Slice index 104
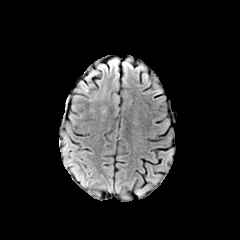
FLAIR MR.
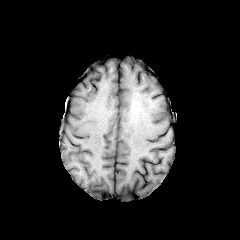
T1-weighted magnetic resonance of the same slice.
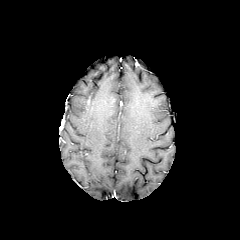
Post-contrast T1-weighted MR.
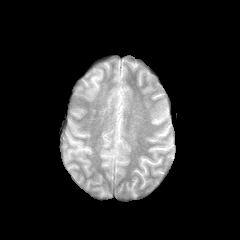
T2-weighted MR image.
{"edema": ["l=83, t=84, r=91, b=93"]}